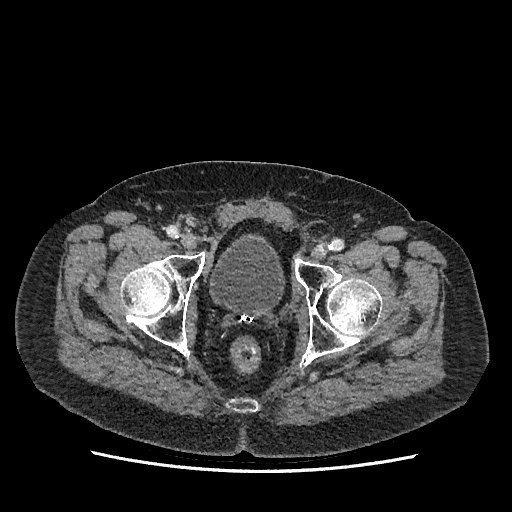
Computed tomography; Pelvis
Urinary bladder = (210, 239, 282, 314).